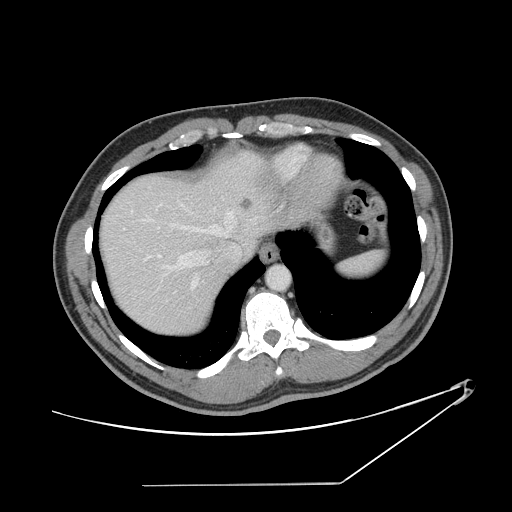 CT slice

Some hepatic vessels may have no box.
hepatic vessel: (180,222,231,236), (160,251,200,280), (142,216,153,221), (171,224,177,229), (191,275,200,289), (144,256,150,260), (158,255,160,256), (228,212,236,222), (201,260,208,264), (160,202,161,204), (249,218,255,220) | liver tumor: (241,199,253,207)